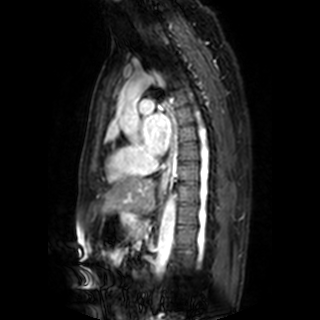
Heart. MRI. left_atrium:
  - x1=143, y1=112, x2=171, y2=155